Slice index 347 | Image size 512x512 | CT scan slice
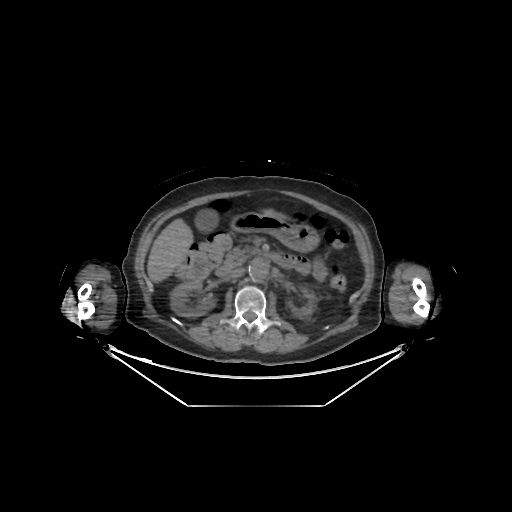

3 bone regions are located at {"x1": 412, "y1": 277, "x2": 429, "y2": 317}, {"x1": 233, "y1": 286, "x2": 267, "y2": 332}, {"x1": 77, "y1": 283, "x2": 94, "y2": 321}. The liver appears at {"x1": 148, "y1": 220, "x2": 192, "y2": 280}. 2 kidney regions appear at {"x1": 170, "y1": 281, "x2": 215, "y2": 318}, {"x1": 287, "y1": 287, "x2": 318, "y2": 318}.